FLAIR magnetic resonance.
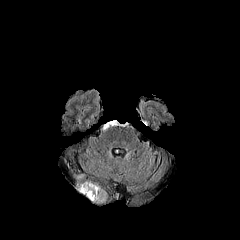
T1-weighted MR image.
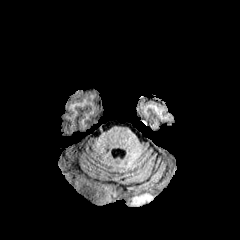
Post-contrast T1-weighted MR image.
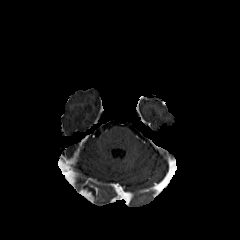
T2-weighted magnetic resonance.
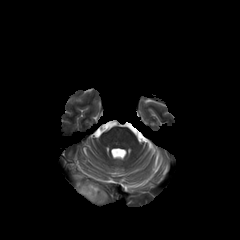
Head
The enhancing tumor is bounded by [77,187,94,203]. The non-enhancing tumor core is located at [75,180,107,205].